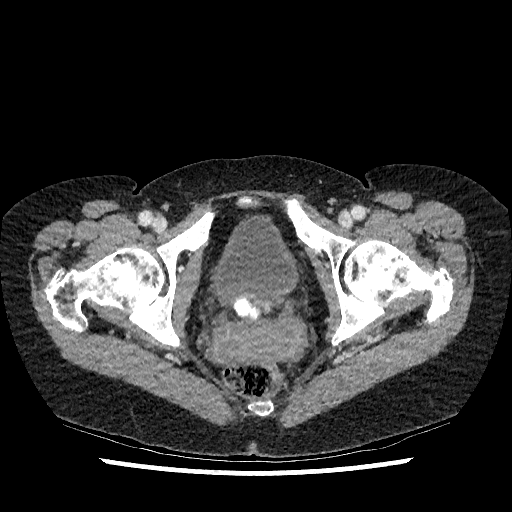 CT slice. Lower abdomen. urinary_bladder:
  - 211:213:299:296